CT. 512x512 px.
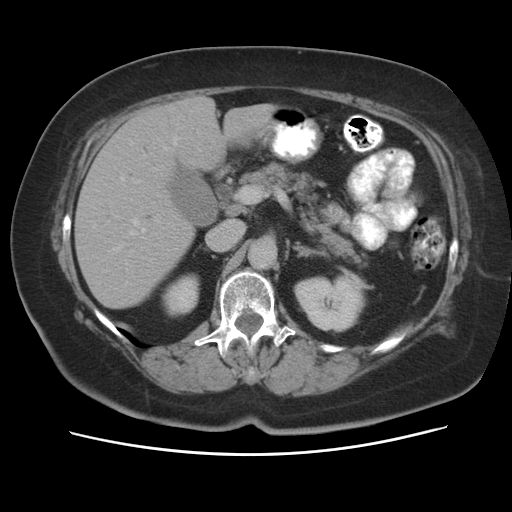 Segmented structures:
- pancreas: x1=241 y1=162 x2=369 y2=269